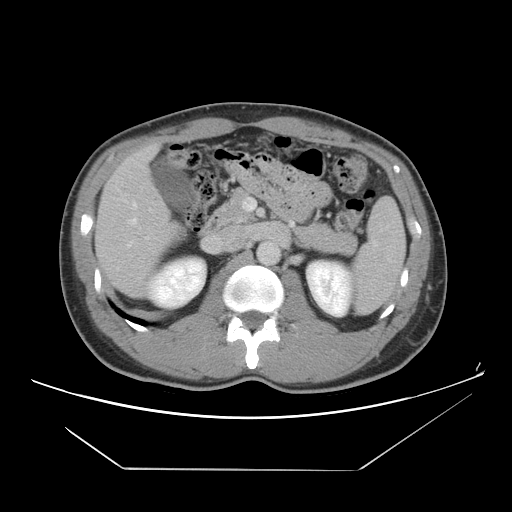

Liver. CT scan slice.

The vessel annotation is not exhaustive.
<segmentation>
  <hepatic_vessel><box>121,199,126,201</box>, <box>127,241,132,246</box>, <box>133,203,136,208</box>, <box>128,219,136,224</box></hepatic_vessel>
</segmentation>